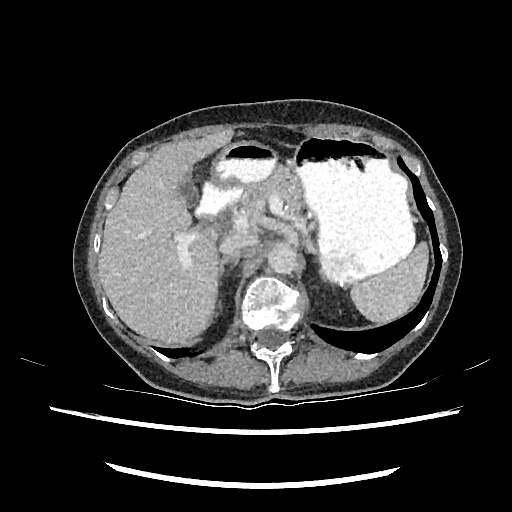 Computed tomography
The liver appears at <bbox>99, 131, 231, 342</bbox>.